Lower abdomen. 512x512 px. Computed tomography.
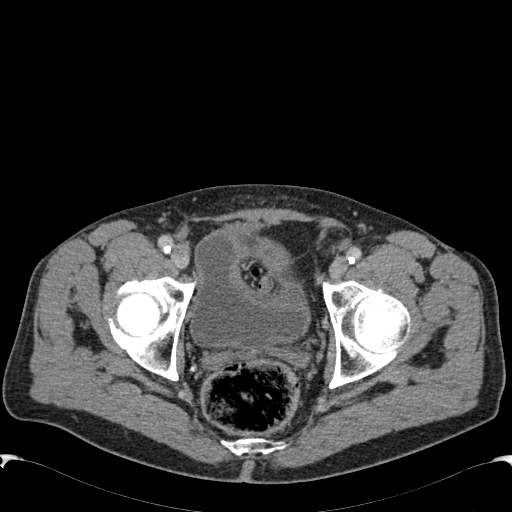

The urinary bladder is located at 190,225,310,357.